Slice 32 of 39; MRI slice; Hippocampus

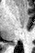
The posterior hippocampus is located at bbox=[12, 43, 16, 45].